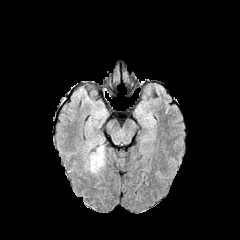
FLAIR MRI.
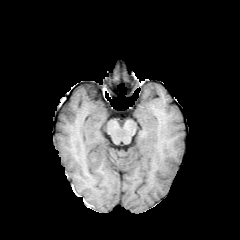
T1-weighted MR image of the same slice.
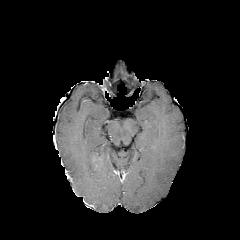
Same slice, post-contrast T1-weighted magnetic resonance.
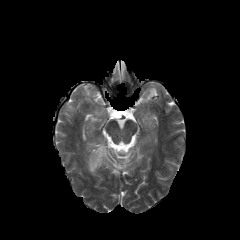
T2-weighted magnetic resonance.
The edema is bounded by 81,141,107,175. The enhancing tumor is at 93,156,101,167.